MRI slice, Image size 39x45 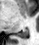

Annotated regions:
- posterior hippocampus: region(17, 28, 28, 38)